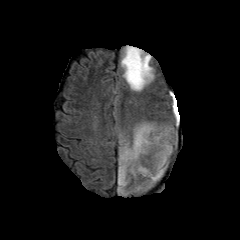
FLAIR MR.
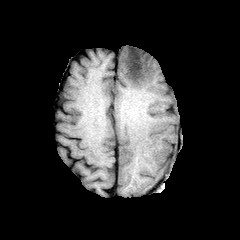
T1-weighted MR of the same slice.
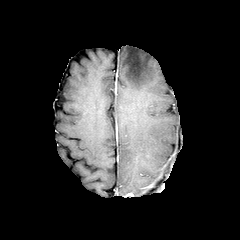
Post-contrast T1-weighted magnetic resonance of the same slice.
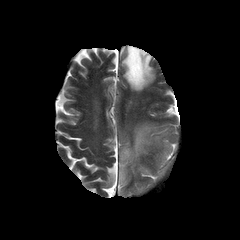
Same slice, T2-weighted magnetic resonance.
Brain, 240x240
3 edema regions are bounded by 120, 46, 155, 91; 149, 143, 173, 181; 118, 126, 150, 188. The non-enhancing tumor core is bounded by 126, 48, 145, 82.